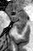

MR image
Posterior hippocampus: bounding box (x1=14, y1=24, x2=25, y2=34).
Anterior hippocampus: bounding box (x1=9, y1=10, x2=26, y2=23).